Brain | Slice index 55
FLAIR magnetic resonance.
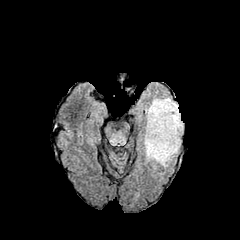
T1-weighted MR image.
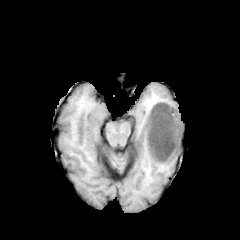
Post-contrast T1-weighted MR.
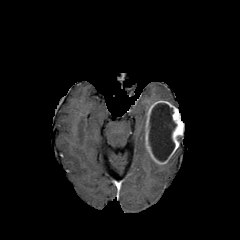
T2-weighted magnetic resonance.
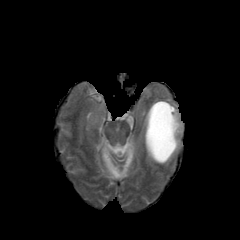
3 edema regions appear at bbox(145, 146, 153, 163); bbox(142, 108, 148, 145); bbox(152, 97, 178, 107). The enhancing tumor lies within bbox(144, 100, 183, 164). The non-enhancing tumor core lies within bbox(149, 103, 175, 161).